Field of view 240x240 mm.
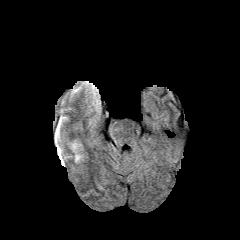
FLAIR MRI.
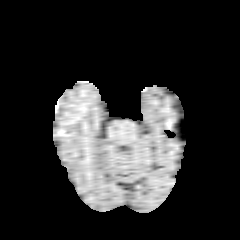
T1-weighted MR image of the same slice.
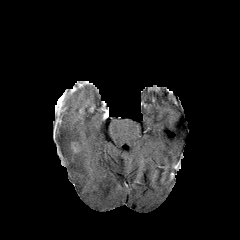
Post-contrast T1-weighted MRI.
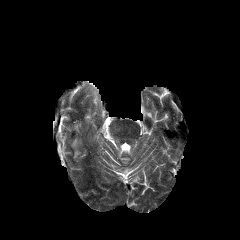
Same slice, T2-weighted MRI.
edema:
  - 67 141 83 161
  - 58 136 69 164